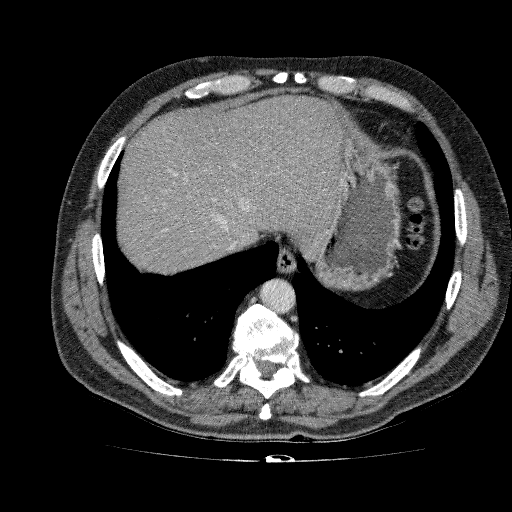

Image size 512x512; Abdomen; CT scan slice
liver: box=[116, 94, 339, 274]